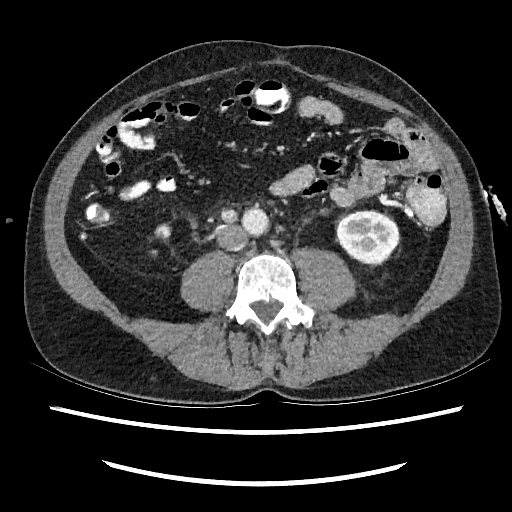

Abdomen | CT image
The kidney is bounded by x1=337 y1=212 x2=398 y2=262.